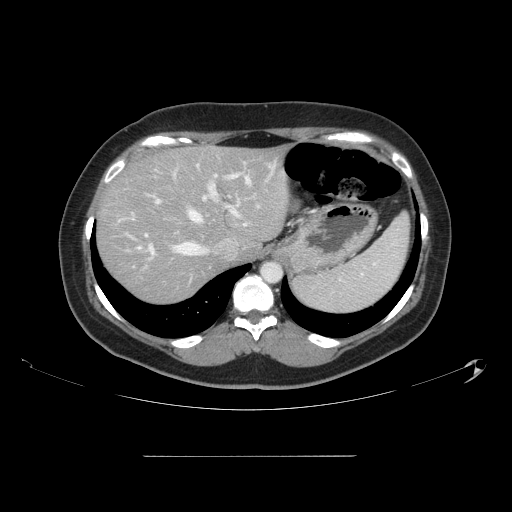

Abdomen, CT slice
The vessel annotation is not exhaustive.
• hepatic vessel: <box>208,182,216,197</box>, <box>202,250,207,253</box>, <box>214,175,218,177</box>, <box>138,247,141,248</box>, <box>150,245,153,253</box>, <box>203,196,207,199</box>, <box>226,202,238,214</box>, <box>188,210,201,221</box>, <box>244,223,246,225</box>, <box>173,242,198,254</box>, <box>155,198,159,203</box>, <box>145,234,146,236</box>, <box>226,175,236,178</box>, <box>242,172,249,183</box>, <box>133,214,134,219</box>